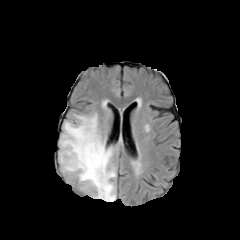
FLAIR magnetic resonance.
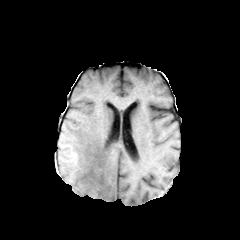
T1-weighted MR image of the same slice.
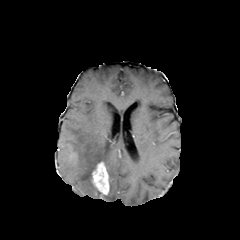
Post-contrast T1-weighted magnetic resonance.
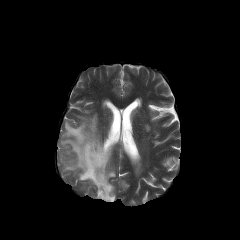
T2-weighted magnetic resonance.
The enhancing tumor is at (92, 161, 109, 195). The edema is located at (58, 113, 116, 201).